240x240 px | Field of view 240x240 mm
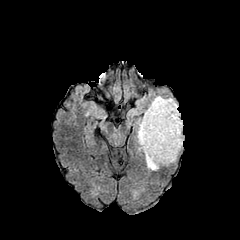
FLAIR MR image.
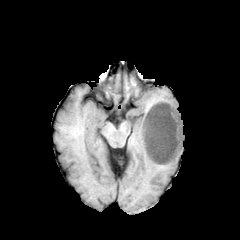
T1-weighted magnetic resonance.
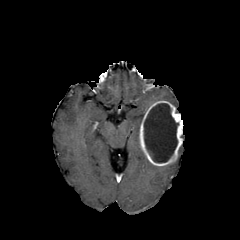
Post-contrast T1-weighted MR image of the same slice.
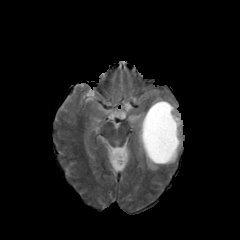
T2-weighted MR.
The non-enhancing tumor core is at rect(144, 103, 177, 162). 2 edema regions are bounded by rect(149, 93, 178, 107); rect(136, 116, 159, 171). The enhancing tumor appears at rect(139, 100, 183, 166).